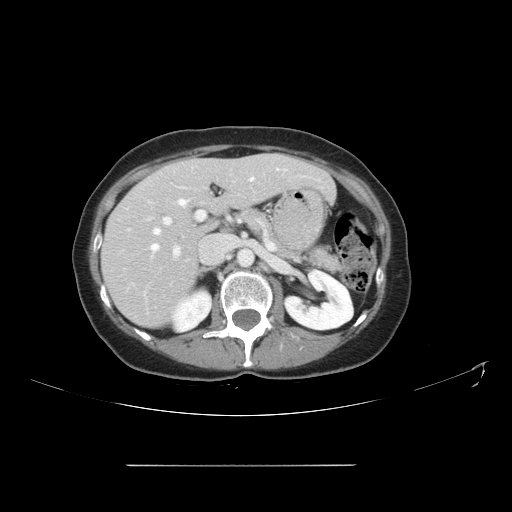

512x512, CT
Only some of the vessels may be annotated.
hepatic_vessel:
  - bbox(154, 228, 160, 234)
  - bbox(163, 217, 171, 224)
  - bbox(151, 244, 159, 256)
  - bbox(149, 217, 152, 219)
  - bbox(173, 247, 179, 256)
  - bbox(249, 177, 253, 181)
  - bbox(149, 201, 151, 203)
  - bbox(276, 168, 278, 170)
  - bbox(196, 211, 204, 219)
  - bbox(178, 199, 188, 205)